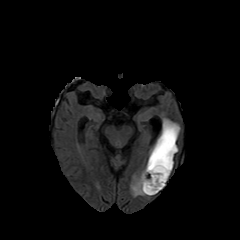
FLAIR MR.
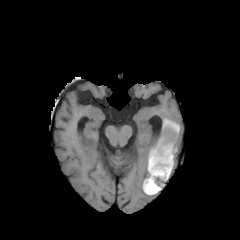
T1-weighted MR.
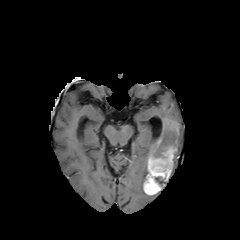
Post-contrast T1-weighted MR image.
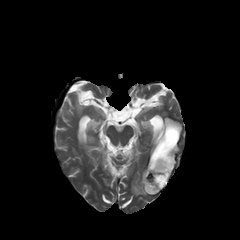
T2-weighted MRI of the same slice.
Non-enhancing tumor core: rect(154, 162, 166, 171); rect(150, 122, 179, 158); rect(152, 175, 166, 190).
Enhancing tumor: rect(148, 146, 173, 179); rect(144, 176, 160, 193).
Edema: rect(131, 162, 147, 195); rect(162, 118, 181, 141).